FLAIR MRI.
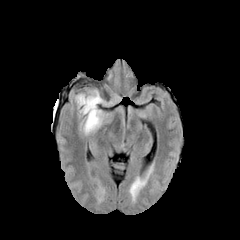
T1-weighted MRI.
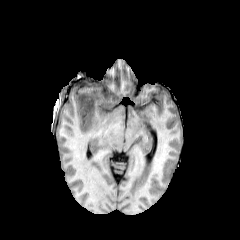
Post-contrast T1-weighted magnetic resonance.
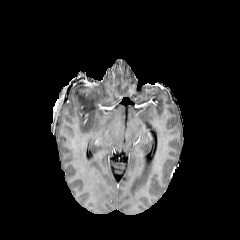
T2-weighted magnetic resonance.
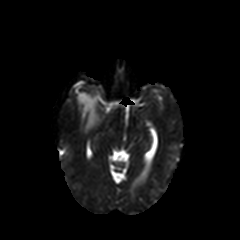
240x240, Brain
edema:
  - [75, 90, 113, 133]
non-enhancing_tumor_core:
  - [79, 95, 93, 109]